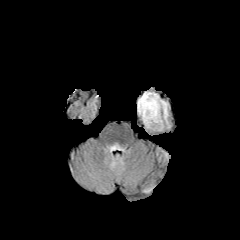
FLAIR MRI.
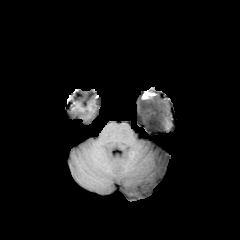
Same slice, T1-weighted MR.
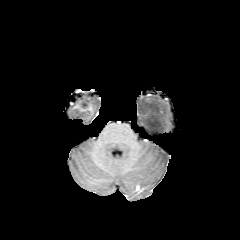
Same slice, post-contrast T1-weighted MRI.
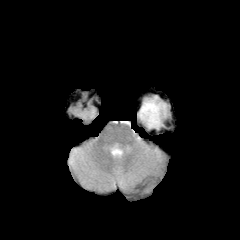
T2-weighted MR of the same slice.
Image size 240x240; Brain
non-enhancing_tumor_core:
  - {"x1": 142, "y1": 102, "x2": 159, "y2": 125}
edema:
  - {"x1": 138, "y1": 94, "x2": 168, "y2": 129}